FLAIR MRI.
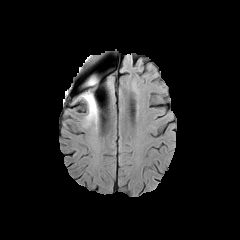
T1-weighted MRI.
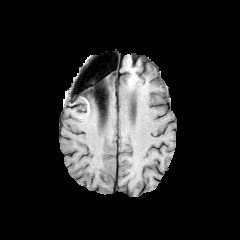
Post-contrast T1-weighted MR.
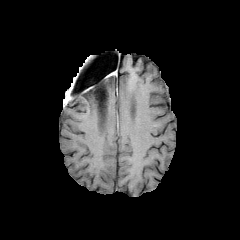
T2-weighted MRI.
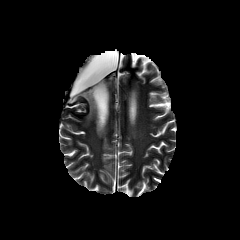
240x240, Head
Non-enhancing tumor core: [x1=87, y1=77, x2=100, y2=101].
Edema: [x1=78, y1=90, x2=99, y2=129], [x1=64, y1=88, x2=71, y2=104].